CT scan slice; Image size 512x512; Abdomen
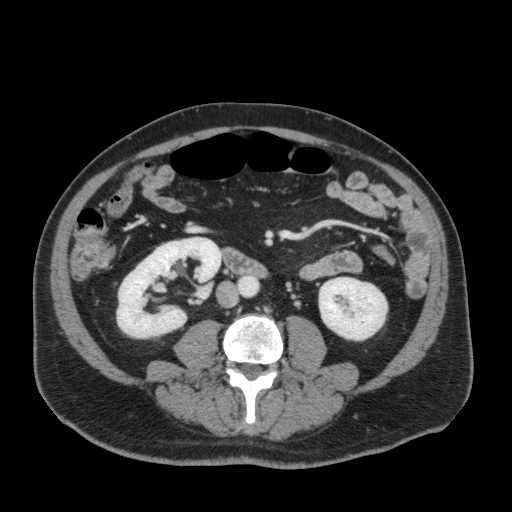
Kidney at (117,237,221,337), (319,277,386,339).